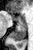
Image size 33x50 | Magnetic resonance

anterior hippocampus: x1=11, y1=14, x2=25, y2=22 | posterior hippocampus: x1=11, y1=23, x2=26, y2=40